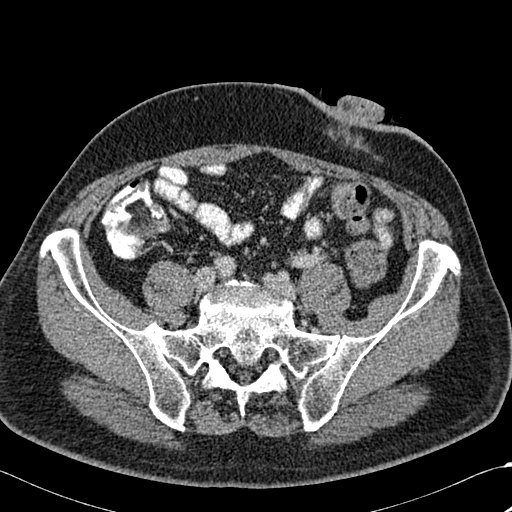
CT slice.
<segmentation>
  <bone>41:229:459:430</bone>
</segmentation>